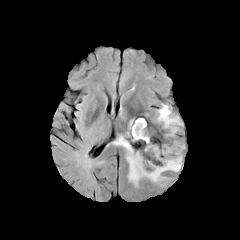
FLAIR MR image.
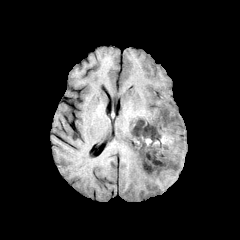
Same slice, T1-weighted MRI.
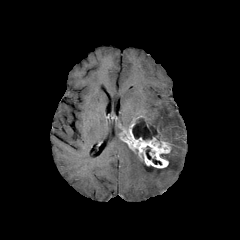
Same slice, post-contrast T1-weighted MRI.
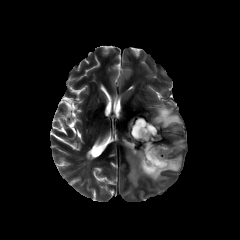
T2-weighted magnetic resonance.
Brain
3 non-enhancing tumor core regions are located at (141,154,164,171), (132,117,157,140), (145,146,162,165). The enhancing tumor is at (126,120,170,167). 3 edema regions are bounded by (154,103,183,132), (176,141,184,153), (112,136,182,185).